FLAIR MR.
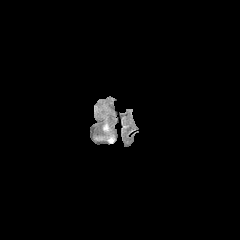
T1-weighted MR.
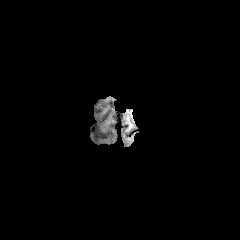
Post-contrast T1-weighted MRI.
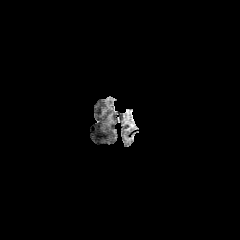
T2-weighted MR image.
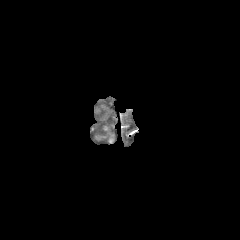
Head
edema:
  - (left=96, top=123, right=112, bottom=142)